Brain. Slice 132 of 155.
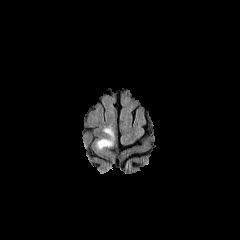
FLAIR MR image.
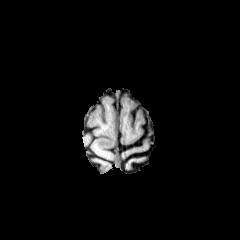
Same slice, T1-weighted MR image.
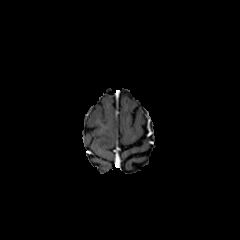
Post-contrast T1-weighted MRI.
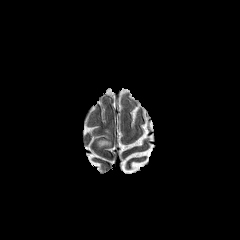
T2-weighted magnetic resonance.
Edema = region(98, 139, 112, 148).